512x512 | Slice 74 of 124 | Abdomen | Computed tomography
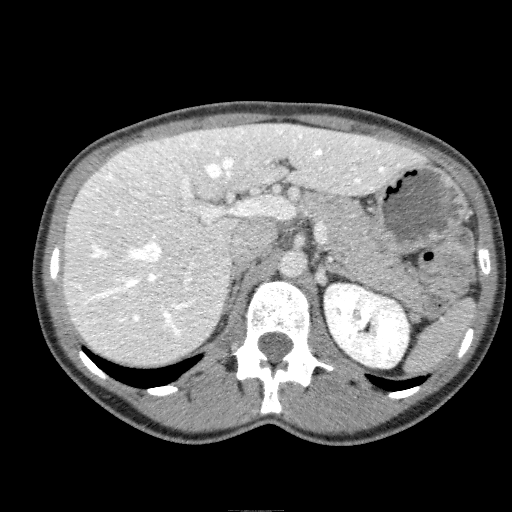
Liver: bounding box [63,122,425,365].
Kidney: bounding box [324,284,408,367].